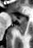

MRI slice. Image size 33x48.

Annotated regions:
- anterior hippocampus: bbox=[10, 14, 26, 21]
- posterior hippocampus: bbox=[15, 22, 26, 34]